Chest, CT scan slice

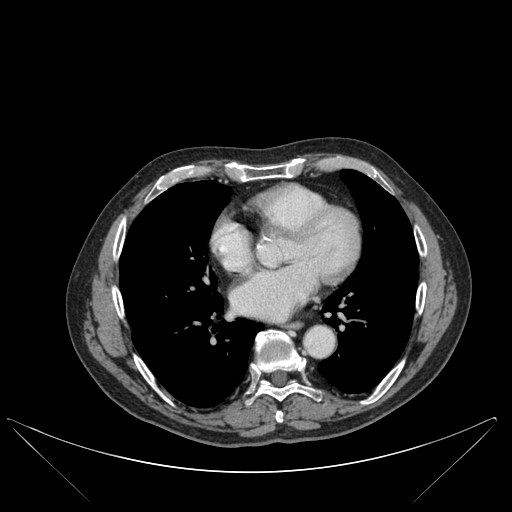 {"bone": ["113:218:125:258", "276:411:282:421", "249:330:319:400", "112:287:123:317", "134:356:170:403", "361:361:403:403", "218:160:306:181", "154:166:192:190", "416:283:426:313", "414:226:426:255"], "lung": ["317:169:418:393", "119:180:263:406"]}